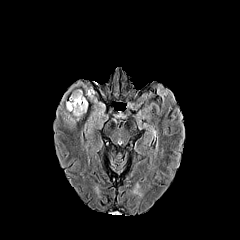
FLAIR MRI.
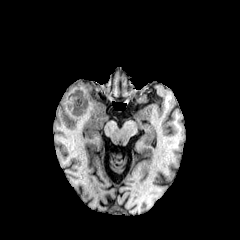
Same slice, T1-weighted MRI.
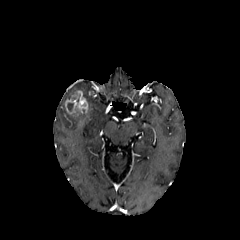
Post-contrast T1-weighted MRI of the same slice.
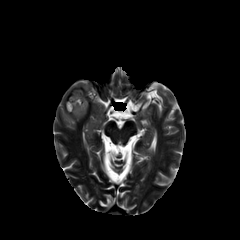
T2-weighted MR of the same slice.
Brain.
<segmentation>
  <edema>{"x1": 64, "y1": 113, "x2": 82, "y2": 125}</edema>
  <enhancing_tumor>{"x1": 64, "y1": 90, "x2": 88, "y2": 116}</enhancing_tumor>
</segmentation>